240x240, Brain, Slice 105/155, Field of view 240x240 mm
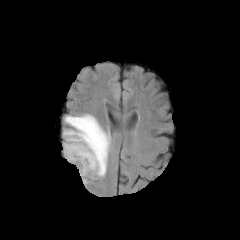
FLAIR magnetic resonance.
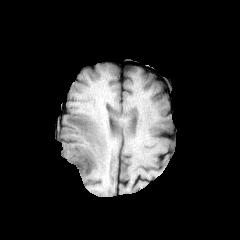
Same slice, T1-weighted magnetic resonance.
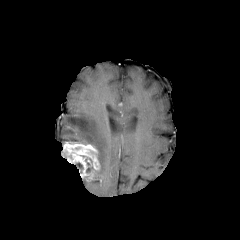
Same slice, post-contrast T1-weighted magnetic resonance.
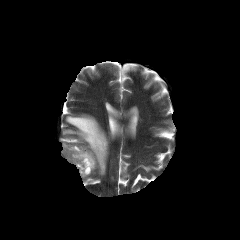
T2-weighted magnetic resonance.
Enhancing tumor at <bbox>63, 140, 99, 182</bbox>.
Edema at <bbox>63, 114, 110, 175</bbox>.